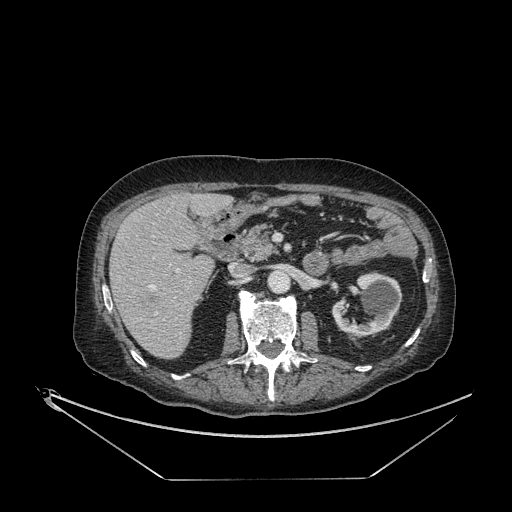
CT image

liver:
  - (left=110, top=193, right=232, bottom=359)
kidney:
  - (left=332, top=273, right=401, bottom=336)
  - (left=349, top=286, right=359, bottom=294)
liver_lesion:
  - (left=145, top=294, right=158, bottom=305)